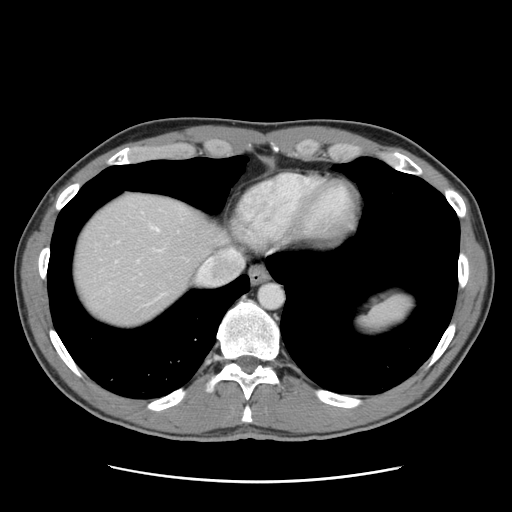

512x512 | CT
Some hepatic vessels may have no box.
Annotated regions:
* hepatic vessel: {"x1": 158, "y1": 249, "x2": 162, "y2": 251}, {"x1": 149, "y1": 301, "x2": 152, "y2": 303}, {"x1": 137, "y1": 260, "x2": 138, "y2": 261}, {"x1": 205, "y1": 259, "x2": 209, "y2": 262}, {"x1": 152, "y1": 227, "x2": 158, "y2": 231}, {"x1": 159, "y1": 294, "x2": 162, "y2": 295}